CT image; 512x512 px; Slice index 425

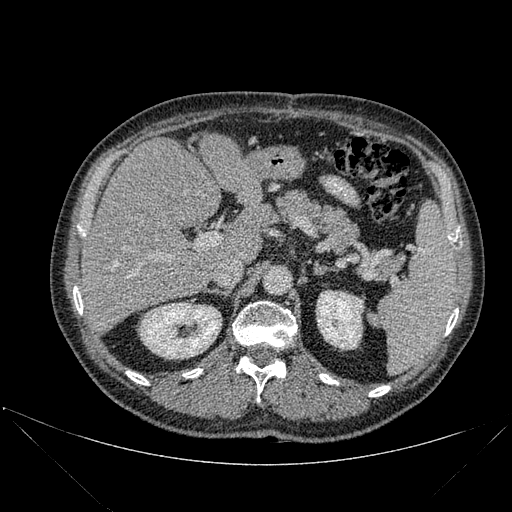

bone: x1=182, y1=368, x2=202, y2=377; x1=448, y1=228, x2=459, y2=242; x1=126, y1=371, x2=148, y2=384; x1=236, y1=356, x2=286, y2=401; x1=445, y1=308, x2=458, y2=335; x1=319, y1=374, x2=338, y2=384; x1=369, y1=386, x2=389, y2=396; x1=232, y1=301, x2=296, y2=349; x1=73, y1=286, x2=82, y2=314 | liver: x1=78, y1=138, x2=222, y2=335; x1=232, y1=180, x2=267, y2=264; x1=200, y1=132, x2=256, y2=190 | kidney: x1=140, y1=303, x2=221, y2=358; x1=316, y1=290, x2=363, y2=349